Brain; 240x240 px
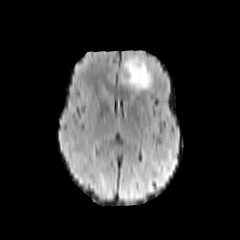
FLAIR MR.
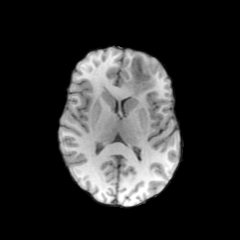
Same slice, T1-weighted MR.
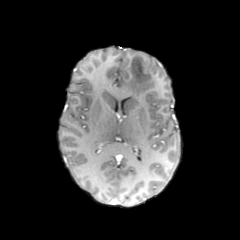
Post-contrast T1-weighted MR of the same slice.
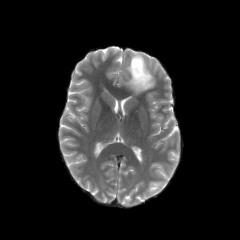
T2-weighted magnetic resonance.
Edema: bounding box rect(124, 54, 155, 93).
Non-enhancing tumor core: bounding box rect(129, 56, 150, 82).